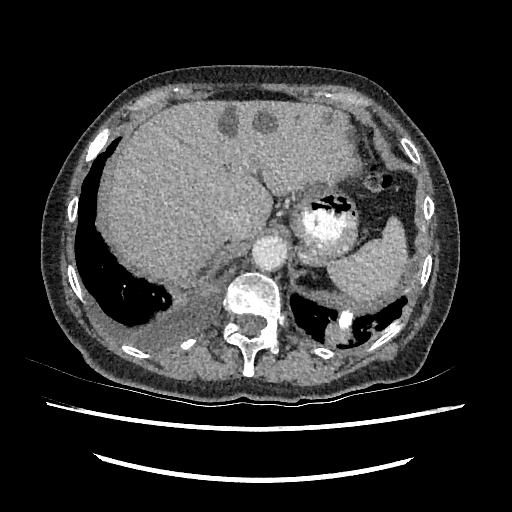

CT scan slice

Liver = (107,101,354,281).
Focal liver lesion = (323,112,332,124), (307,182,327,193), (219,105,239,137), (253,109,277,131).